CT image 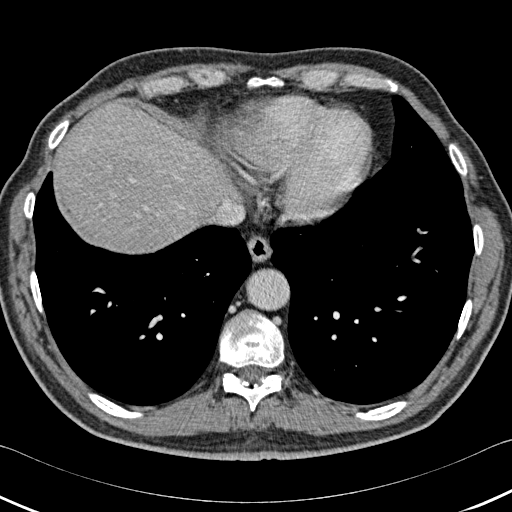 <segmentation>
  <liver>bbox=[54, 107, 215, 253]</liver>
  <bone>bbox=[223, 373, 281, 410]; bbox=[473, 225, 483, 254]; bbox=[88, 394, 142, 418]; bbox=[24, 193, 34, 218]; bbox=[356, 402, 406, 420]; bbox=[449, 144, 466, 175]; bbox=[457, 300, 471, 338]; bbox=[30, 271, 41, 311]; bbox=[48, 120, 68, 148]; bbox=[220, 312, 283, 367]; bbox=[248, 77, 283, 86]</bone>
  <lung>bbox=[32, 171, 252, 405]; bbox=[20, 165, 28, 174]; bbox=[267, 94, 474, 404]</lung>
</segmentation>